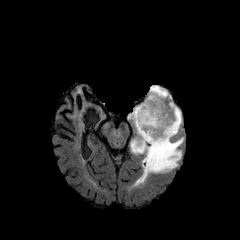
FLAIR MR image.
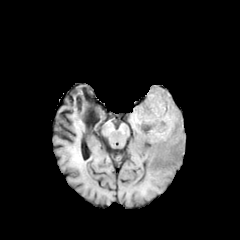
T1-weighted MR image of the same slice.
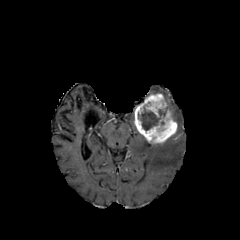
Post-contrast T1-weighted magnetic resonance.
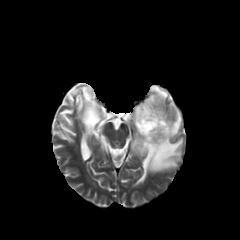
Same slice, T2-weighted MR image.
Brain.
Enhancing tumor at x1=134, y1=92, x2=177, y2=144.
Edema at x1=127, y1=112, x2=134, y2=121; x1=130, y1=85, x2=184, y2=186.
Non-enhancing tumor core at x1=138, y1=111, x2=160, y2=130; x1=159, y1=106, x2=170, y2=116.